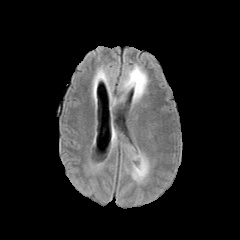
FLAIR MRI.
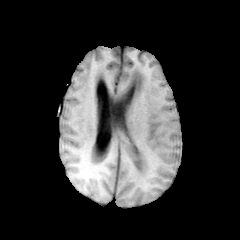
T1-weighted MRI.
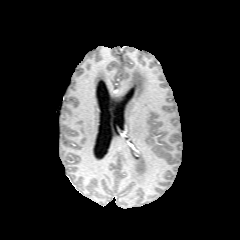
Same slice, post-contrast T1-weighted MR image.
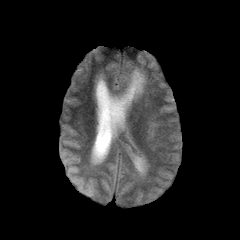
T2-weighted MRI.
Head
{
  "edema": [
    "118 64 148 103",
    "124 144 149 181",
    "111 129 122 149"
  ],
  "non-enhancing_tumor_core": [
    "131 149 141 158"
  ]
}